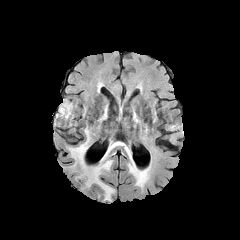
FLAIR MRI.
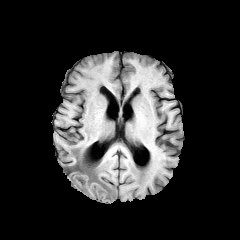
T1-weighted MR.
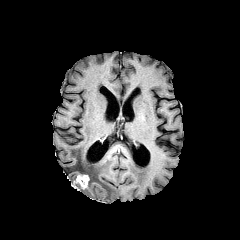
Post-contrast T1-weighted MRI.
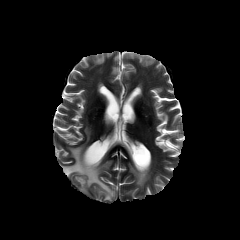
T2-weighted MR image of the same slice.
Image size 240x240
3 edema regions are bounded by (86,144,114,201), (69,141,87,165), (126,148,149,187). The enhancing tumor appears at (76,175,89,188). The non-enhancing tumor core appears at (64,158,93,185).